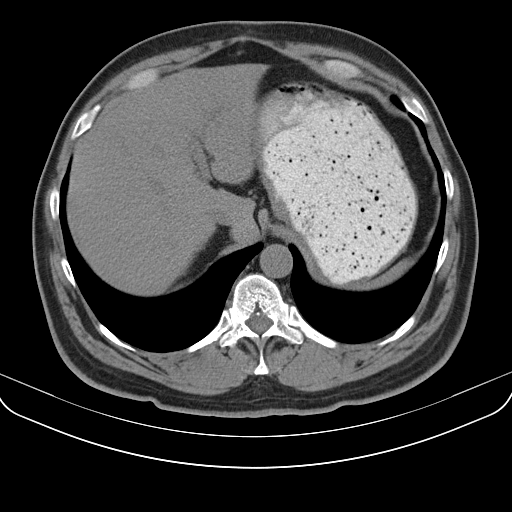 CT slice
Segmented structures:
* spleen: x1=371, y1=265, x2=408, y2=287